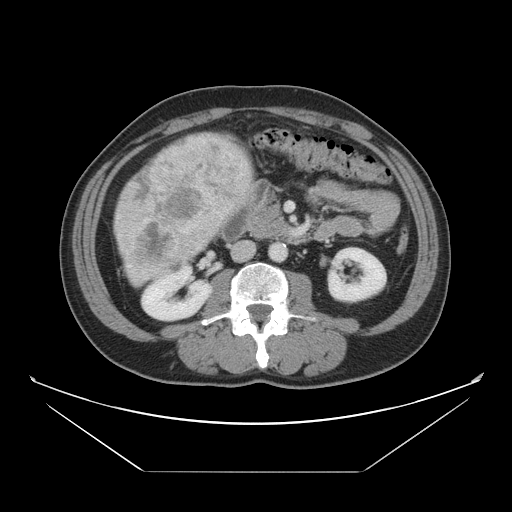
CT slice. Abdomen.
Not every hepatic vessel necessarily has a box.
{
  "hepatic_vessel": [
    "(128, 264, 148, 279)"
  ],
  "liver_tumor": [
    "(121, 133, 251, 271)"
  ]
}